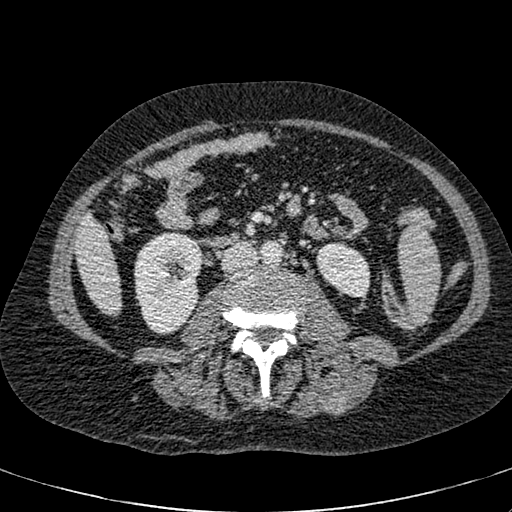
CT
2 kidney regions appear at 317:244:369:296, 135:233:201:333. The liver is at 75:214:120:313.